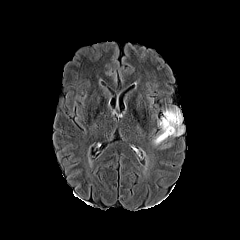
FLAIR MR.
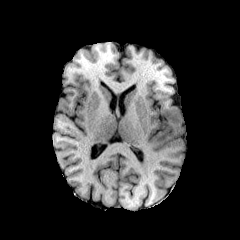
Same slice, T1-weighted MR.
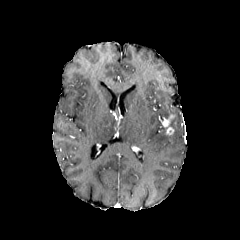
Post-contrast T1-weighted magnetic resonance of the same slice.
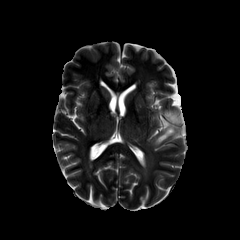
Same slice, T2-weighted MR image.
Head
Enhancing tumor = <box>162,115,175,135</box>.
Edema = <box>151,106,182,146</box>.